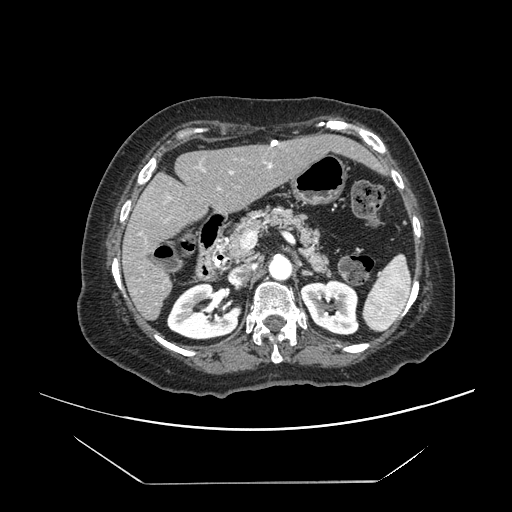

512x512 px; CT image; Liver
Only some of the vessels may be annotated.
2 hepatic vessel regions are bounded by <box>230,172,232,173</box>, <box>241,231,255,248</box>.